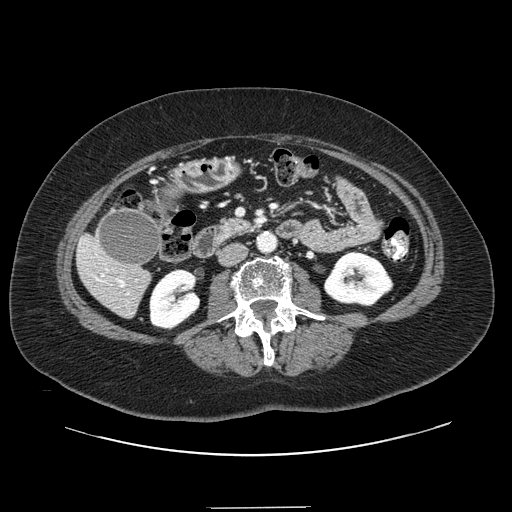 CT scan slice
{
  "pancreas": [
    "rect(217, 217, 252, 238)"
  ]
}